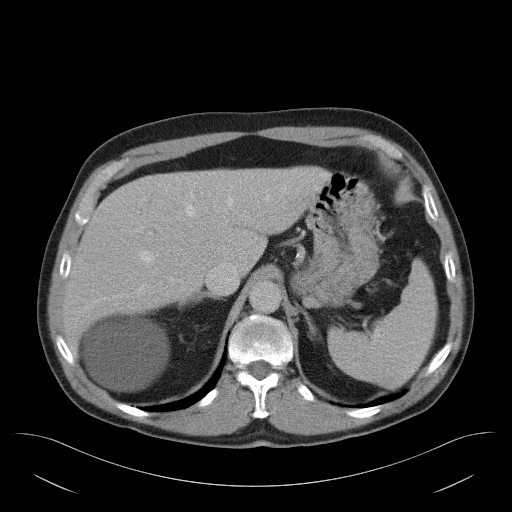

CT scan slice
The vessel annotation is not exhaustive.
- hepatic vessel: x1=141 y1=252 x2=152 y2=261, x1=226 y1=194 x2=234 y2=208, x1=264 y1=195 x2=270 y2=201, x1=183 y1=200 x2=195 y2=216, x1=137 y1=286 x2=142 y2=292, x1=118 y1=295 x2=122 y2=296, x1=86 y1=295 x2=100 y2=307